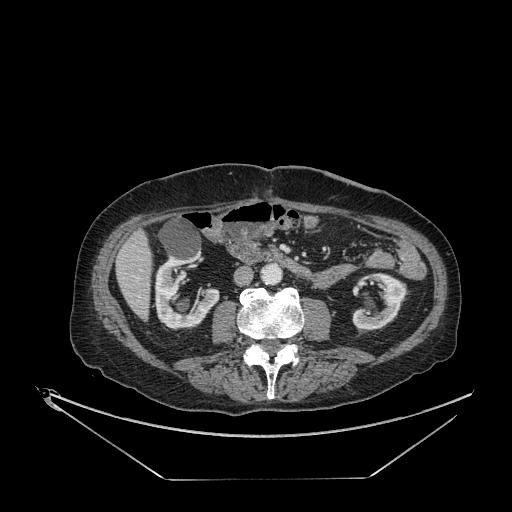 Image size 512x512. Computed tomography. Annotated regions:
* liver: bbox(116, 229, 151, 319)
* kidney: bbox(155, 256, 218, 328); bbox(353, 273, 405, 329)